FLAIR MR image.
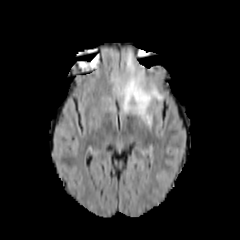
T1-weighted magnetic resonance.
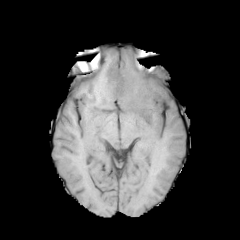
Post-contrast T1-weighted magnetic resonance.
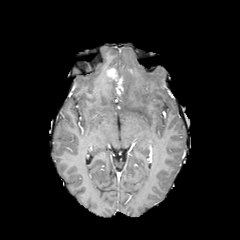
T2-weighted magnetic resonance.
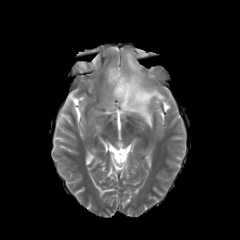
Head, Image size 240x240
Segmented structures:
* enhancing tumor: x1=106, y1=67, x2=123, y2=96
* edema: x1=119, y1=49, x2=163, y2=126